Hippocampus. MRI slice.
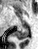
The posterior hippocampus is bounded by [13,27,28,40].